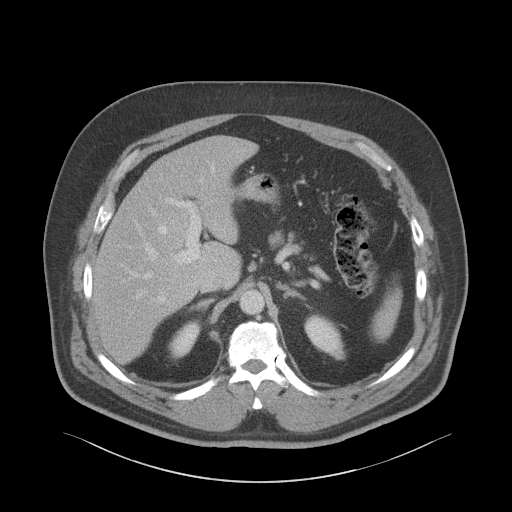 CT scan slice
The liver is bounded by {"x1": 93, "y1": 137, "x2": 250, "y2": 359}. 2 kidney regions appear at {"x1": 305, "y1": 316, "x2": 342, "y2": 357}, {"x1": 172, "y1": 323, "x2": 198, "y2": 355}.